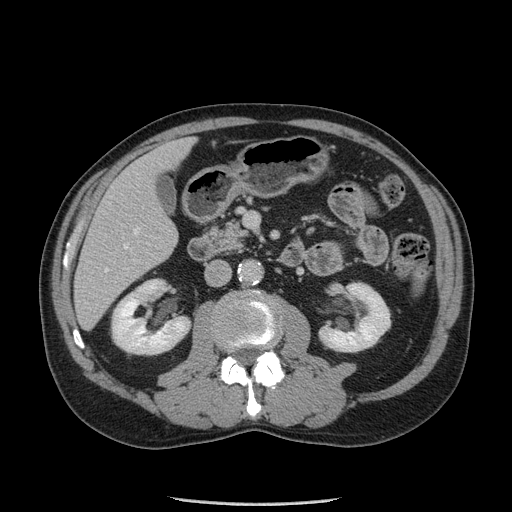

CT image.
Pancreas = (x1=206, y1=221, x2=248, y2=252).